Slice 19 of 37. CT image. Abdomen.
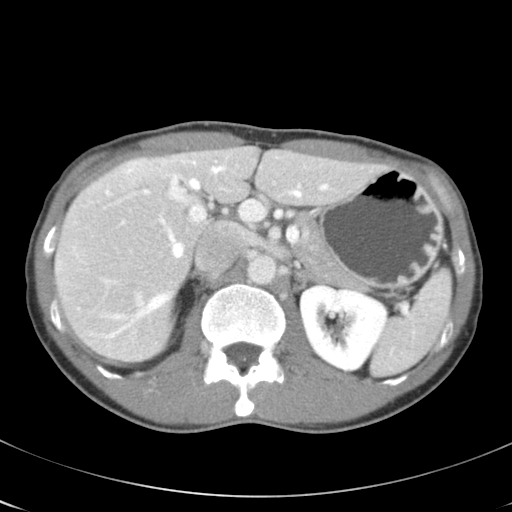

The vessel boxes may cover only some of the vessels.
partial: true
hepatic_vessel:
  # 15 of 17 shown
  - 174,243,182,255
  - 213,167,223,172
  - 191,180,198,188
  - 168,230,175,241
  - 190,206,205,220
  - 321,185,327,189
  - 107,191,108,194
  - 110,314,124,317
  - 171,176,184,199
  - 138,297,140,304
  - 139,294,169,315
  - 105,322,131,337
  - 241,201,250,219
  - 290,191,301,195
  - 145,190,148,193